Slice index 33, CT slice, Image width 476 mm 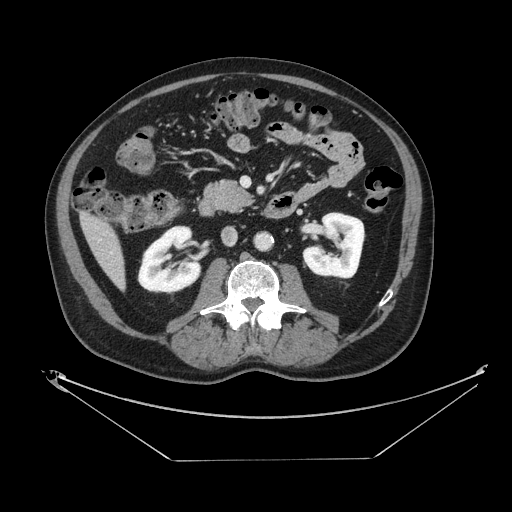

The pancreas appears at bbox(205, 179, 253, 212).